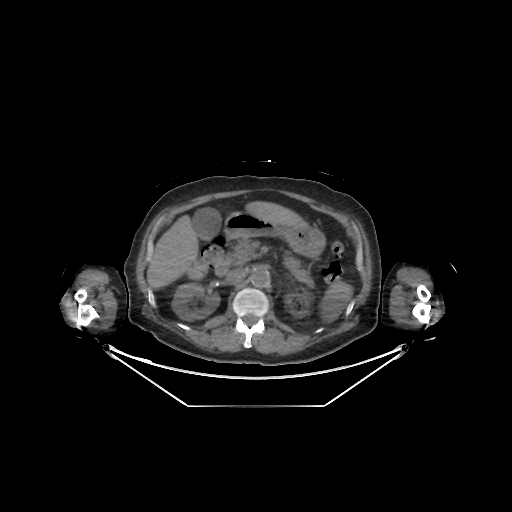
Computed tomography
3 bone regions appear at 412 284 430 323, 74 289 98 327, 233 288 267 347. 2 kidney regions are located at 172 281 219 321, 285 290 312 317. 2 liver regions are bounded by 247 202 306 228, 147 216 197 287.